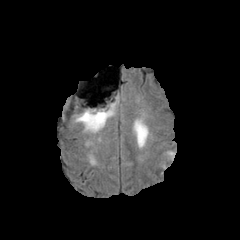
FLAIR MRI.
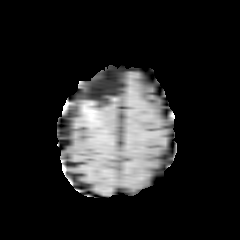
T1-weighted magnetic resonance.
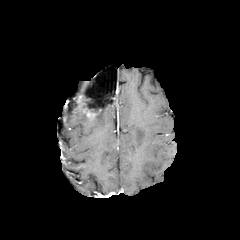
Post-contrast T1-weighted MR.
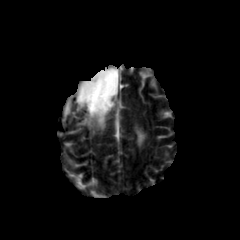
T2-weighted MR image.
240x240, Head
{"edema": ["bbox(132, 122, 148, 143)", "bbox(73, 104, 116, 134)"], "non-enhancing_tumor_core": ["bbox(84, 100, 121, 120)"]}